CT scan slice; Field of view 390x390 mm; Abdomen; Slice 21/42 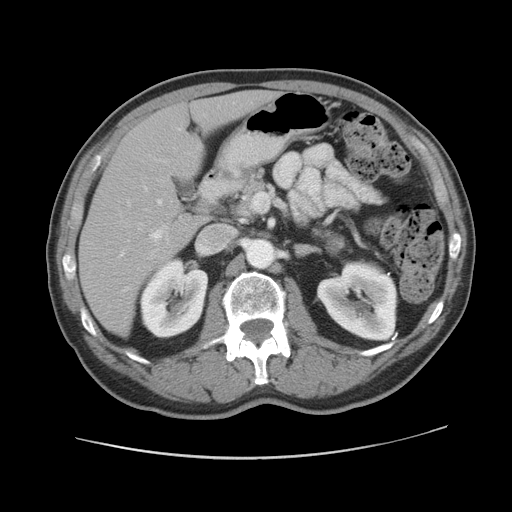

{"pancreas": ["<box>230,172,273,220</box>"]}